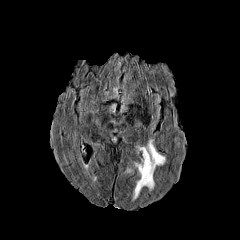
FLAIR MRI.
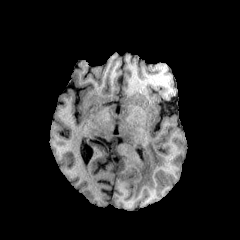
Same slice, T1-weighted MR.
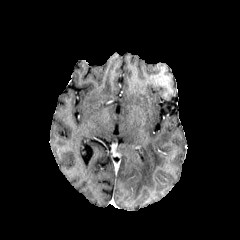
Same slice, post-contrast T1-weighted MRI.
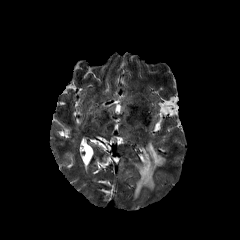
T2-weighted MRI of the same slice.
Segmented structures:
• edema: box(131, 140, 165, 199)